CT slice. Field of view 421x421 mm. 512x512 px. Abdomen.

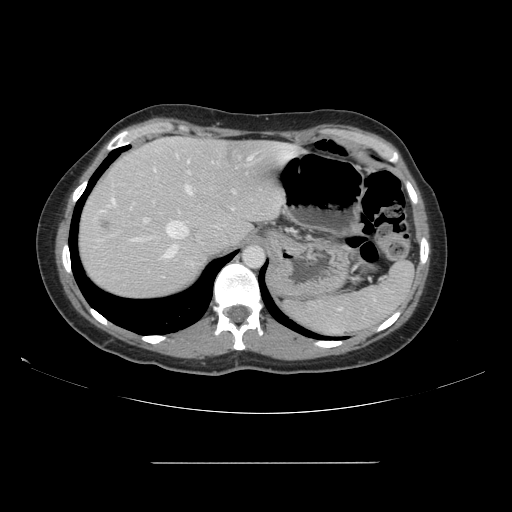
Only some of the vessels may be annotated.
Liver tumor — l=226, t=147, r=235, b=161; l=99, t=218, r=111, b=230.
Hepatic vessel — l=248, t=156, r=252, b=160; l=107, t=197, r=114, b=207; l=162, t=244, r=178, b=259; l=188, t=160, r=189, b=162; l=212, t=162, r=217, b=163; l=144, t=218, r=149, b=222; l=232, t=190, r=234, b=193; l=185, t=185, r=191, b=193; l=279, t=157, r=281, b=159; l=187, t=171, r=190, b=173; l=176, t=154, r=178, b=156; l=131, t=238, r=141, b=241; l=97, t=211, r=102, b=213; l=166, t=221, r=188, b=238.